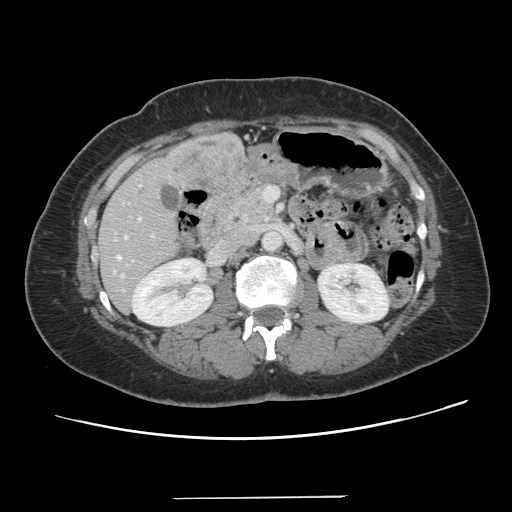 CT slice | Liver
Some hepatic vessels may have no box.
Liver tumor: bounding box (x1=174, y1=138, x2=242, y2=184).
Hepatic vessel: bounding box (x1=124, y1=236, x2=127, y2=238), (x1=117, y1=256, x2=120, y2=259), (x1=151, y1=234, x2=153, y2=236), (x1=121, y1=274, x2=123, y2=277), (x1=138, y1=217, x2=141, y2=220), (x1=114, y1=238, x2=115, y2=240), (x1=114, y1=270, x2=115, y2=272).